Image size 512x512 | CT | Slice 46 of 95

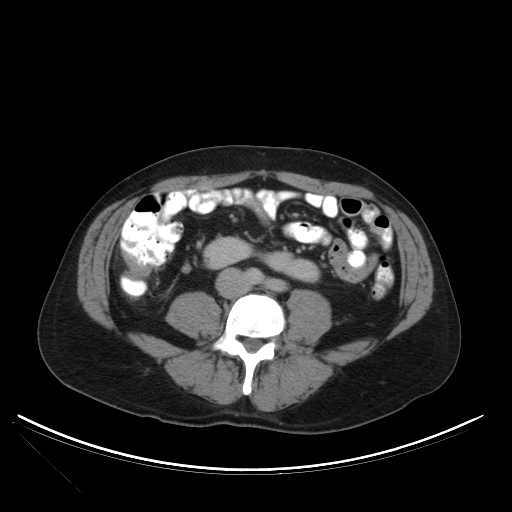

The colon tumor is bounded by left=122, top=251, right=152, bottom=281.